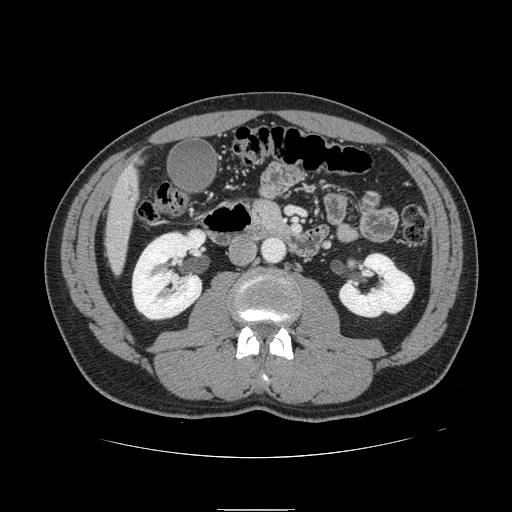

Image size 512x512, CT slice

The pancreas is located at [252, 200, 286, 233].